240x240 px; Head
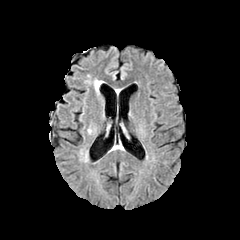
FLAIR MR image.
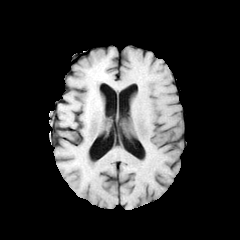
T1-weighted MR image.
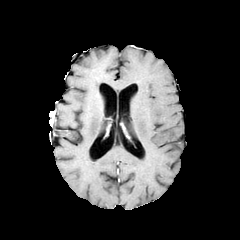
Post-contrast T1-weighted MRI.
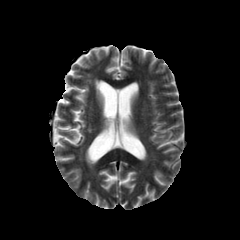
T2-weighted MR of the same slice.
The edema is located at (left=93, top=79, right=100, bottom=95).